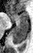 Medial temporal lobe. MR image. <segmentation>
  <anterior_hippocampus>9 10 27 22</anterior_hippocampus>
  <posterior_hippocampus>12 23 28 43</posterior_hippocampus>
</segmentation>